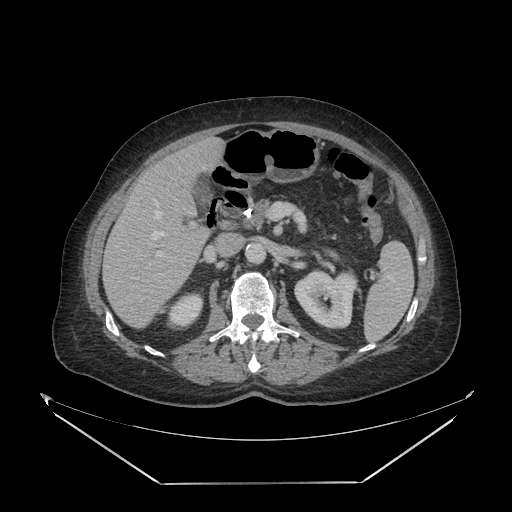

CT scan slice
Annotated regions:
* pancreatic tumor: bbox(257, 200, 268, 215)
* pancreas: bbox(253, 203, 265, 223)